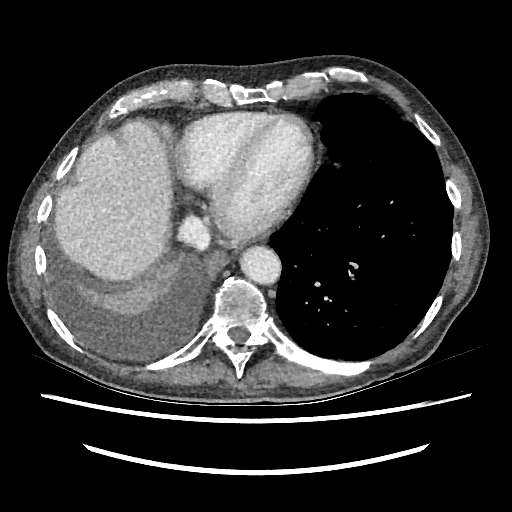
Liver, Image size 512x512, CT scan slice
Liver: bounding box 55:121:172:280, 161:125:173:146.